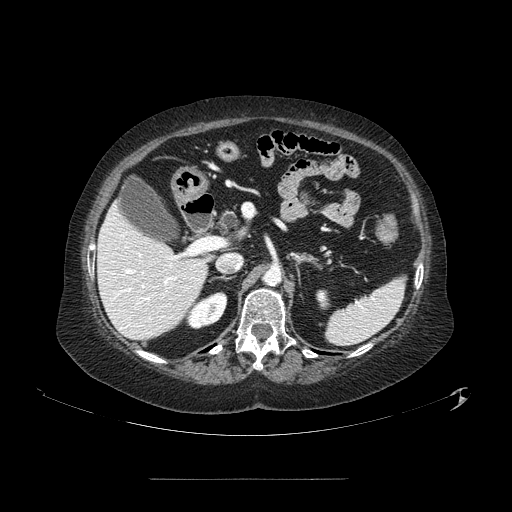
Computed tomography. Abdomen. Annotated regions:
- pancreas: <bbox>220, 211, 239, 233</bbox>